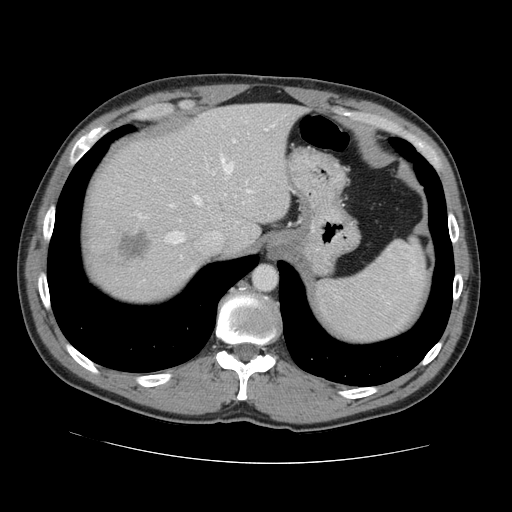 Abdomen. 512x512 px. CT image. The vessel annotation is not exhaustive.
partial: true
liver_tumor:
  - x1=116, y1=229, x2=149, y2=261
hepatic_vessel:
  # 15 of 21 shown
  - x1=232, y1=138, x2=234, y2=142
  - x1=193, y1=195, x2=201, y2=204
  - x1=265, y1=122, x2=275, y2=130
  - x1=165, y1=231, x2=184, y2=243
  - x1=246, y1=190, x2=251, y2=192
  - x1=180, y1=255, x2=182, y2=259
  - x1=205, y1=160, x2=208, y2=172
  - x1=134, y1=212, x2=146, y2=218
  - x1=211, y1=172, x2=214, y2=174
  - x1=153, y1=178, x2=154, y2=180
  - x1=234, y1=196, x2=236, y2=198
  - x1=117, y1=188, x2=120, y2=191
  - x1=167, y1=204, x2=173, y2=207
  - x1=219, y1=153, x2=233, y2=179
  - x1=221, y1=125, x2=223, y2=126